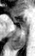

MR image | 35x56 | Medial temporal lobe
anterior hippocampus: x1=13, y1=18, x2=18, y2=22; x1=24, y1=19, x2=27, y2=23 | posterior hippocampus: x1=12, y1=24, x2=28, y2=50